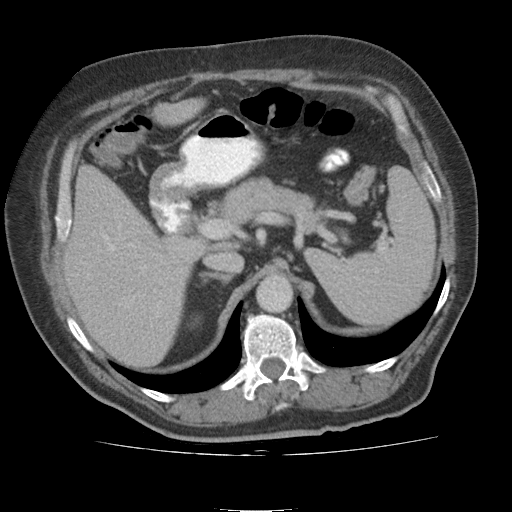 Abdomen. CT image. 2 liver regions are located at [x1=156, y1=103, x2=199, y2=130], [x1=67, y1=171, x2=188, y2=363].